Slice index 89. 240x240. Brain.
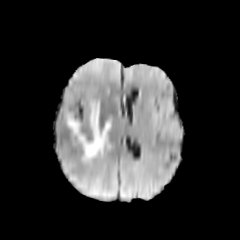
FLAIR magnetic resonance.
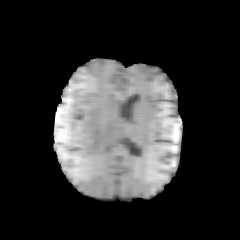
Same slice, T1-weighted MR.
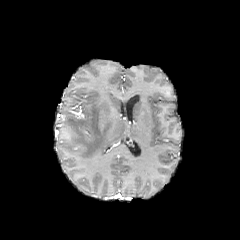
Same slice, post-contrast T1-weighted MR image.
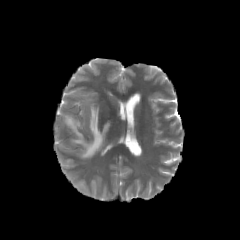
T2-weighted MR image of the same slice.
Findings:
* edema: <bbox>64, 101, 111, 160</bbox>